Computed tomography. Slice index 28. 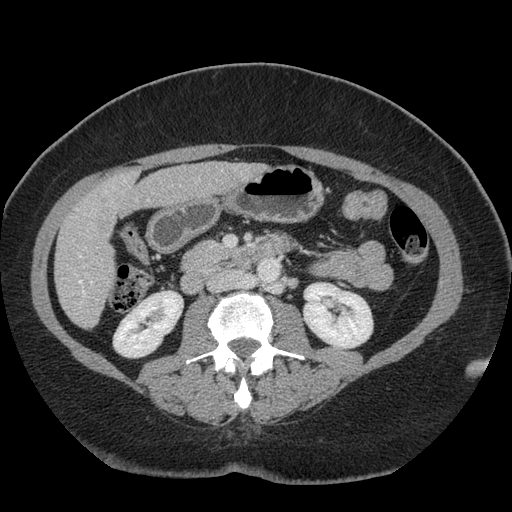 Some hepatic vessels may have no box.
Hepatic vessel at rect(80, 281, 82, 284); rect(83, 290, 85, 295); rect(90, 282, 93, 283); rect(79, 255, 81, 257).